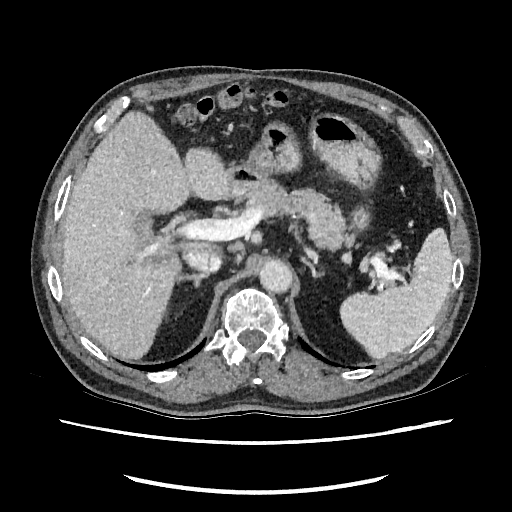 CT
The liver lies within 63:112:230:358. 2 hepatic lesion regions are bounded by 144:249:175:266, 133:211:153:245.